FLAIR MRI.
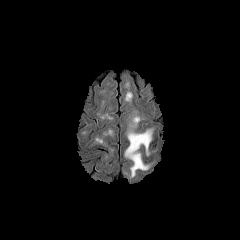
T1-weighted MR image.
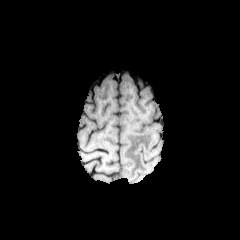
Post-contrast T1-weighted MR image.
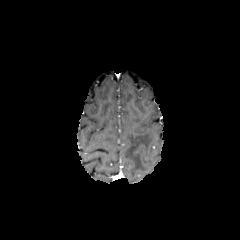
T2-weighted magnetic resonance.
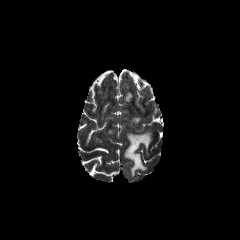
Head
The edema is located at region(125, 131, 151, 177).